Head, Field of view 240x240 mm
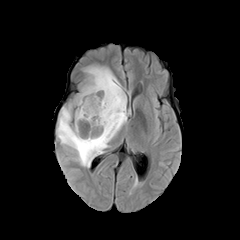
FLAIR magnetic resonance.
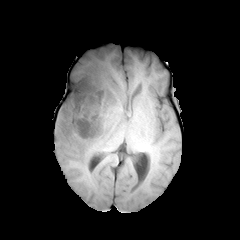
T1-weighted magnetic resonance of the same slice.
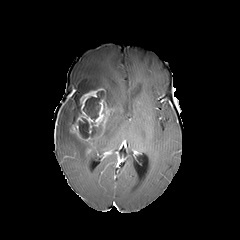
Post-contrast T1-weighted MRI.
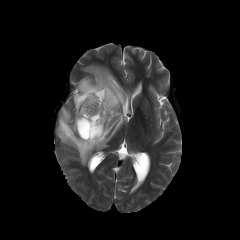
T2-weighted magnetic resonance.
<segmentation>
  <enhancing_tumor>x1=72 y1=88 x2=108 y2=133</enhancing_tumor>
  <edema>x1=56 y1=65 x2=130 y2=167</edema>
  <non-enhancing_tumor_core>x1=78 y1=118 x2=105 y2=141, x1=74 y1=84 x2=113 y2=121</non-enhancing_tumor_core>
</segmentation>